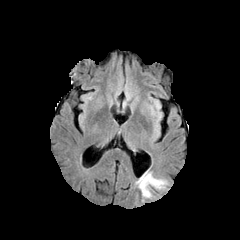
FLAIR MR.
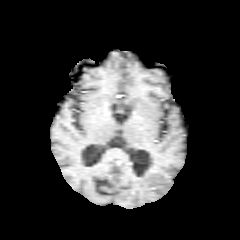
Same slice, T1-weighted MRI.
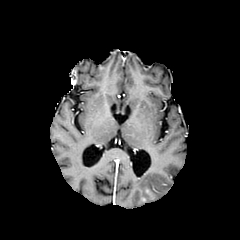
Post-contrast T1-weighted magnetic resonance.
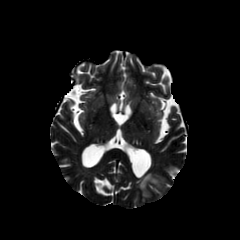
Same slice, T2-weighted MR.
Image size 240x240; Head
The edema is located at l=136, t=169, r=168, b=197.